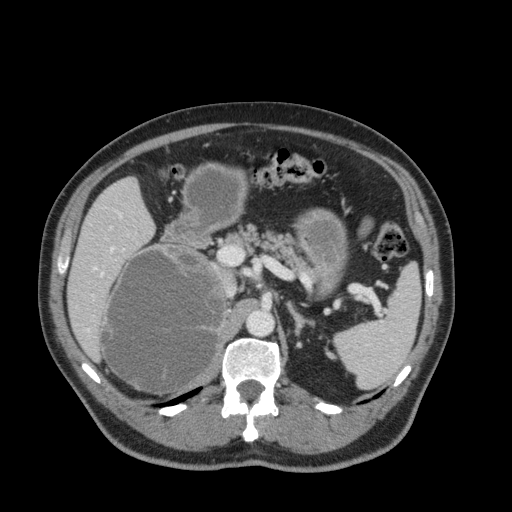
CT slice | Liver | 512x512 px
Liver = left=69, top=178, right=153, bottom=360.